Image size 512x512; CT image; Slice 326/605

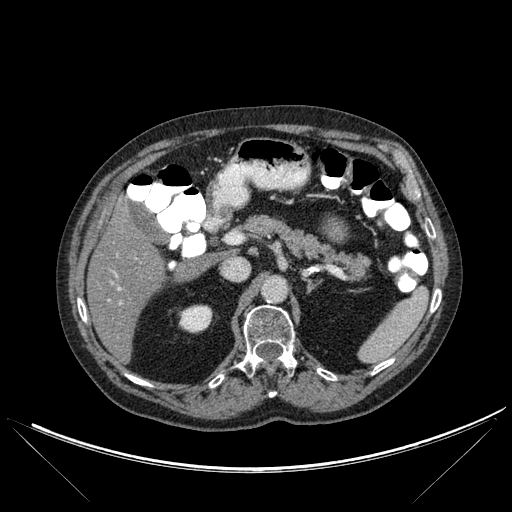
kidney: 179 305 211 332 | liver: 181 257 211 282, 87 204 165 364 | bone: 426 225 435 237, 317 368 336 380, 430 289 441 311, 209 374 223 387, 78 298 86 321, 126 374 151 386, 371 358 393 374, 236 305 296 372